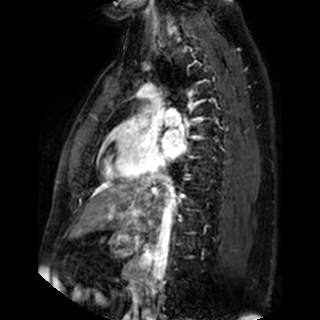
Cardiac | MR image | Image size 320x320

{"left_atrium": ["l=161, t=129, r=185, b=159"]}